Computed tomography | Slice 44/89 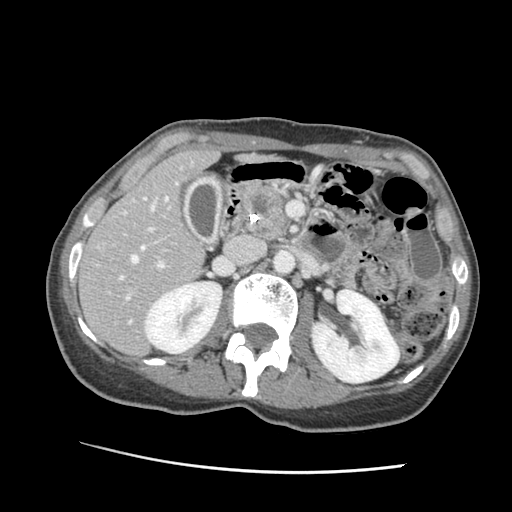

pancreas:
  - 244, 187, 289, 239
pancreatic_tumor:
  - 251, 194, 273, 215